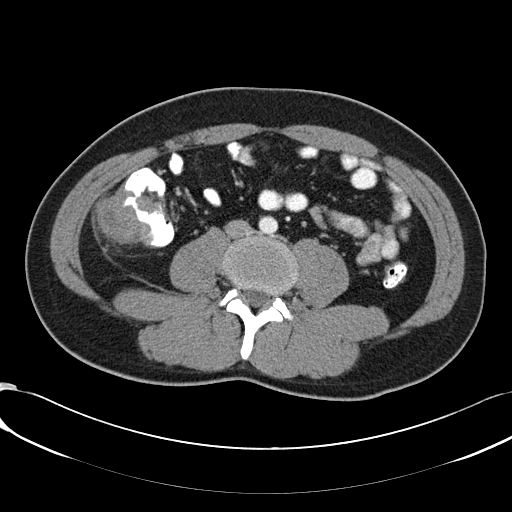 CT image.
2 colon tumor regions are bounded by (left=95, top=186, right=150, bottom=244), (left=136, top=194, right=159, bottom=211).